CT slice

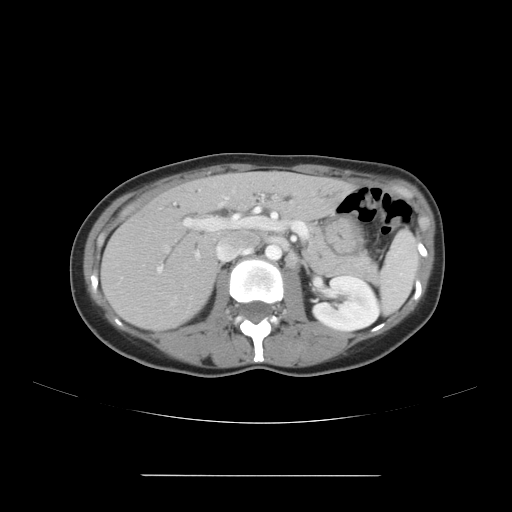 Segmented structures:
• pancreas: left=301, top=222, right=379, bottom=285